Field of view 240 mm wide, 1.00 mm slice spacing; Slice index 81
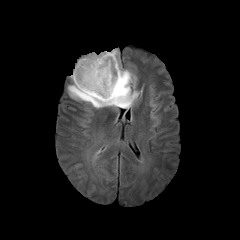
FLAIR MR image.
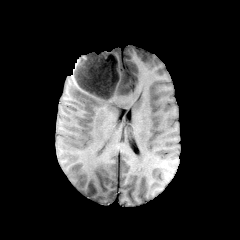
Same slice, T1-weighted magnetic resonance.
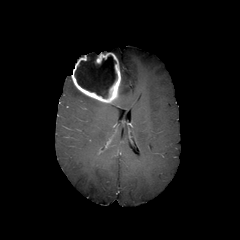
Post-contrast T1-weighted MR image.
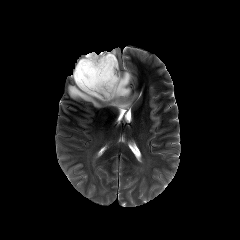
T2-weighted MR.
The non-enhancing tumor core lies within l=74, t=52, r=117, b=98. 2 edema regions are bounded by l=67, t=61, r=140, b=110; l=110, t=48, r=119, b=57. The enhancing tumor is located at l=71, t=52, r=120, b=104.